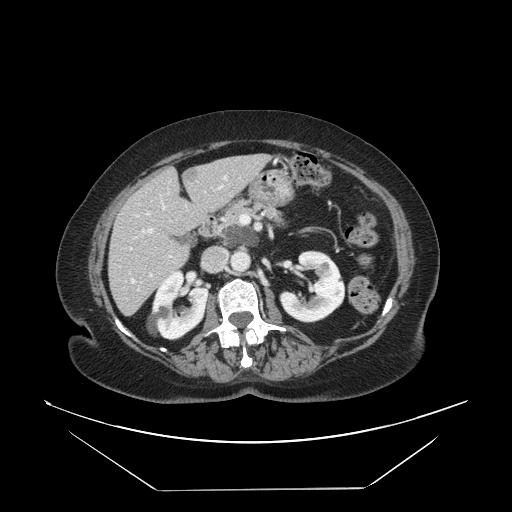 CT image. 512x512 px. Pancreatic tumor — (222, 225, 257, 247).
Pancreas — (236, 226, 260, 248), (211, 196, 288, 247).